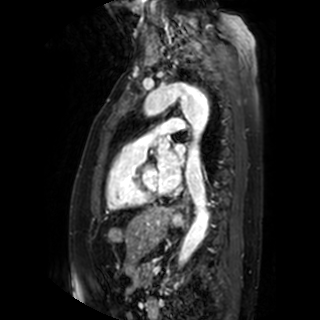 MR image, Cardiac
Left atrium: bounding box rect(159, 144, 185, 190).